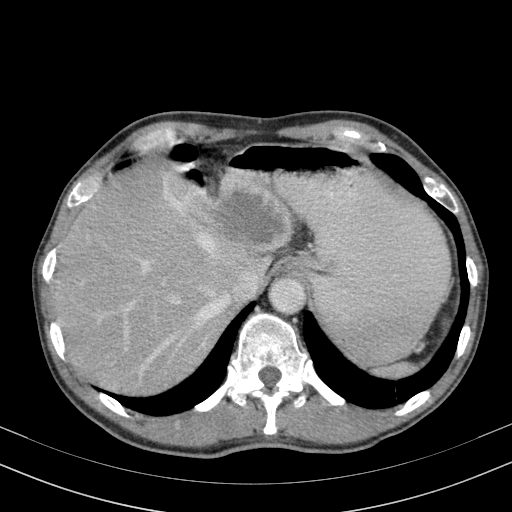
Image size 512x512. CT slice.

The liver is at l=55, t=160, r=292, b=395. The focal liver lesion appears at l=215, t=192, r=284, b=243.